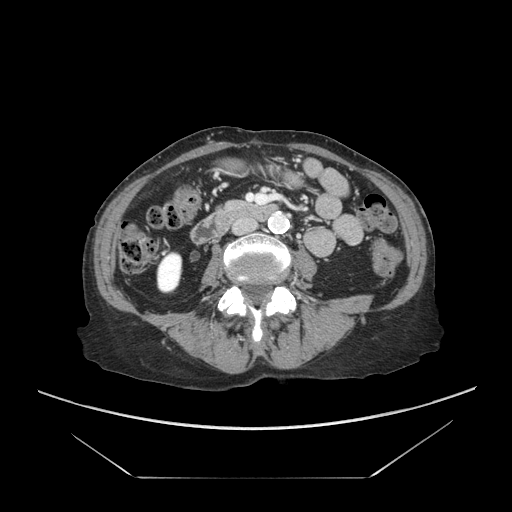 CT scan slice

Findings:
• pancreas: rect(212, 198, 248, 216)